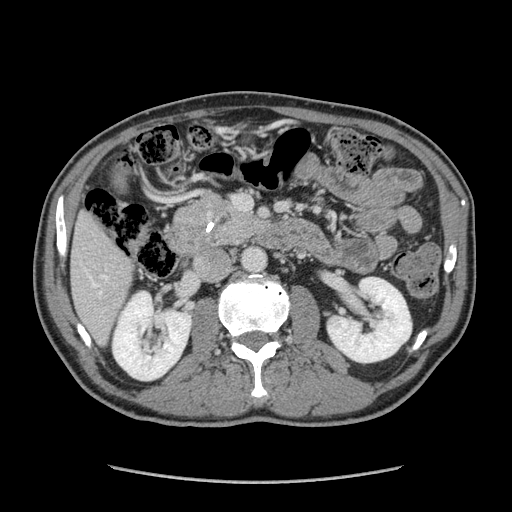 Abdomen | Computed tomography
Pancreas at box=[174, 190, 265, 247].